Field of view 240x240 mm; Slice 102 of 155
FLAIR MR.
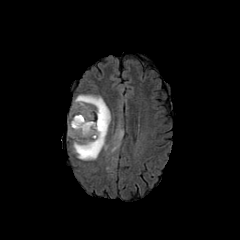
T1-weighted MR.
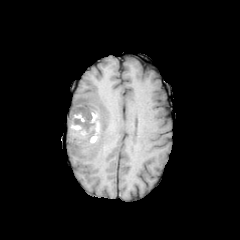
Post-contrast T1-weighted MRI.
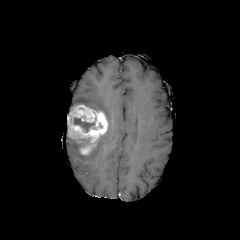
T2-weighted MR.
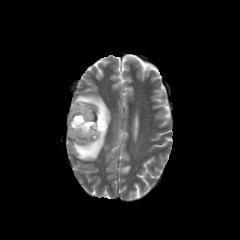
2 edema regions appear at bbox(74, 94, 111, 124); bbox(72, 125, 108, 160). The enhancing tumor is bounded by bbox(67, 103, 108, 154). The non-enhancing tumor core appears at bbox(73, 111, 96, 131).